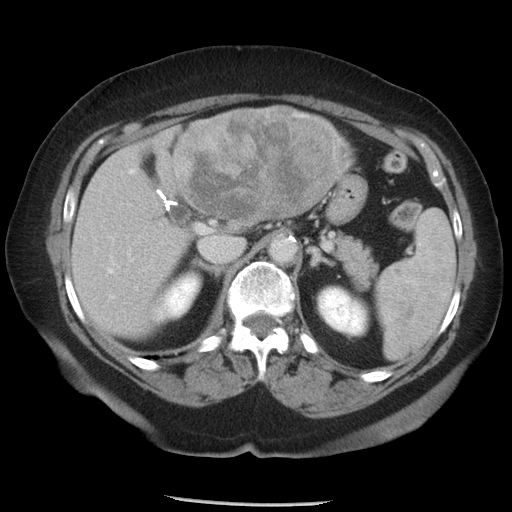

CT scan slice, Liver

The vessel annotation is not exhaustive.
<segmentation>
  <liver_tumor>box(183, 109, 346, 222)</liver_tumor>
  <hepatic_vessel>box(107, 255, 118, 273); box(129, 169, 134, 173); box(210, 221, 214, 224); box(160, 241, 164, 243); box(135, 285, 137, 288); box(127, 249, 132, 260); box(109, 236, 113, 240); box(109, 294, 114, 298); box(193, 223, 212, 234)</hepatic_vessel>
</segmentation>